FLAIR magnetic resonance.
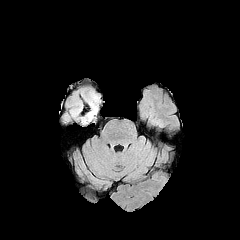
T1-weighted MR image.
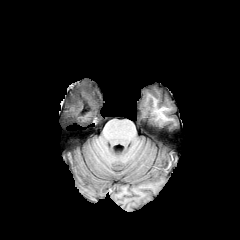
Post-contrast T1-weighted MR.
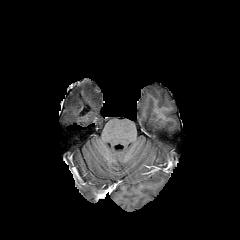
T2-weighted MR.
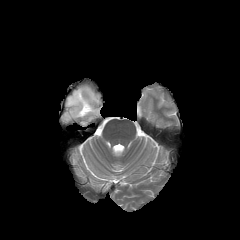
Image size 240x240. Head.
Annotated regions:
- non-enhancing tumor core: <box>72,92,85,108</box>
- edema: <box>64,88,100,125</box>